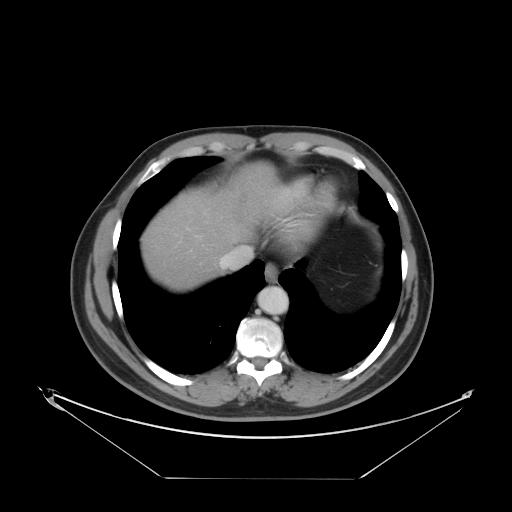
Abdomen | CT image
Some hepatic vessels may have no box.
- hepatic vessel: <bbox>220, 259, 225, 267</bbox>, <bbox>229, 253, 246, 265</bbox>